FLAIR MR.
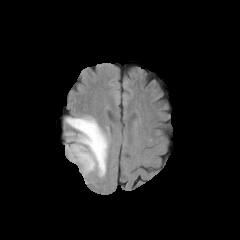
T1-weighted MR image.
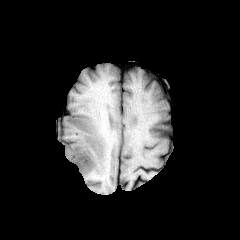
Post-contrast T1-weighted magnetic resonance.
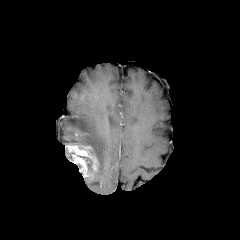
T2-weighted magnetic resonance.
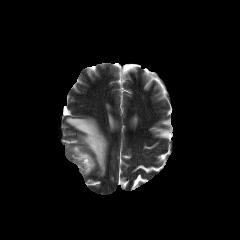
Head
Segmented structures:
- edema: rect(66, 117, 107, 175)
- enhancing tumor: rect(65, 144, 96, 176)